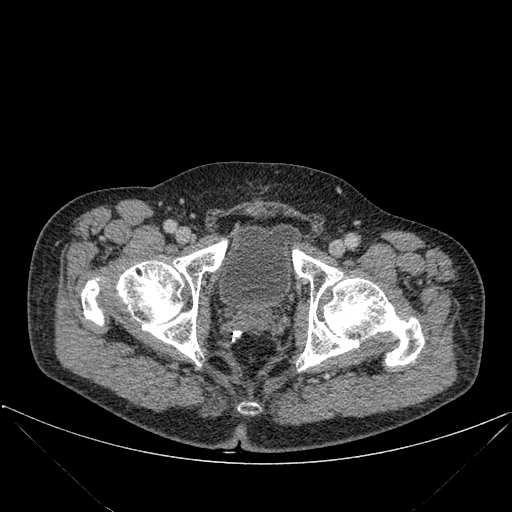
Lower abdomen, CT slice

• bone: [x1=238, y1=403, x2=257, y2=413], [x1=81, y1=279, x2=103, y2=325], [x1=292, y1=249, x2=424, y2=370], [x1=116, y1=240, x2=226, y2=365]
• urinary bladder: [x1=218, y1=224, x2=303, y2=318]